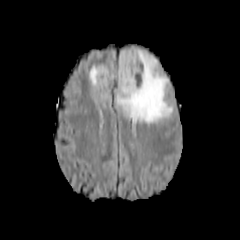
FLAIR MR.
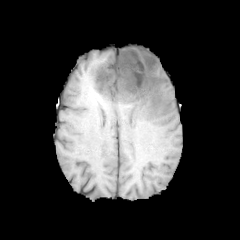
T1-weighted magnetic resonance.
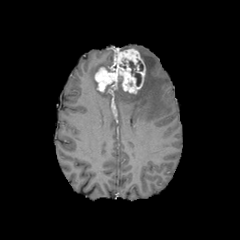
Same slice, post-contrast T1-weighted MR.
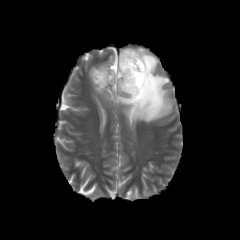
T2-weighted MR image.
Head
Non-enhancing tumor core: bounding box <box>129,61,141,86</box>.
Enhancing tumor: bounding box <box>94,48,145,93</box>.
Edema: bounding box <box>116,49,173,122</box>, <box>89,63,107,88</box>.